FLAIR MR.
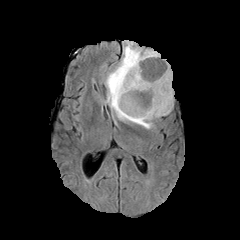
T1-weighted magnetic resonance.
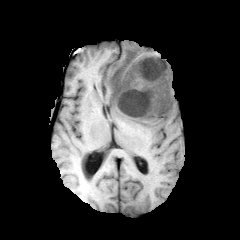
Post-contrast T1-weighted magnetic resonance.
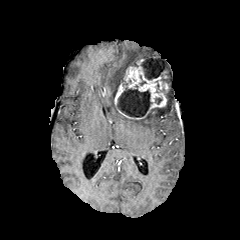
T2-weighted MRI.
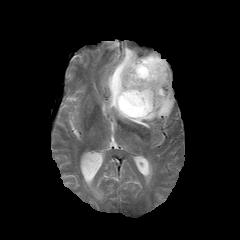
The enhancing tumor is bounded by (x1=114, y1=57, x2=170, y2=119). 2 non-enhancing tumor core regions are bounded by (x1=117, y1=85, x2=151, y2=117), (x1=141, y1=57, x2=166, y2=79). 2 edema regions are located at (x1=162, y1=59, x2=172, y2=81), (x1=104, y1=43, x2=172, y2=128).